CT slice | Slice 595 of 629 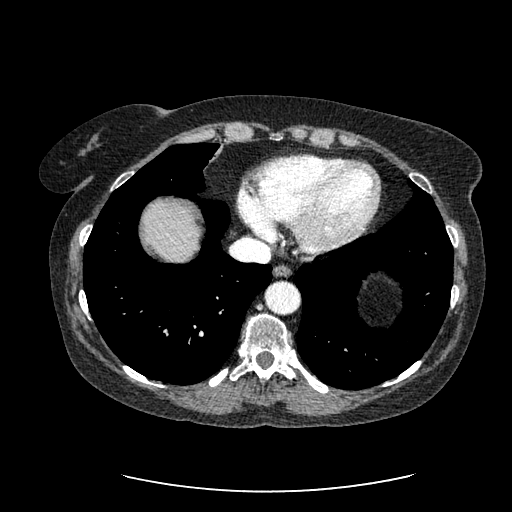 The liver appears at 141 201 199 261.